CT slice; Slice 26/50; Liver; 512x512

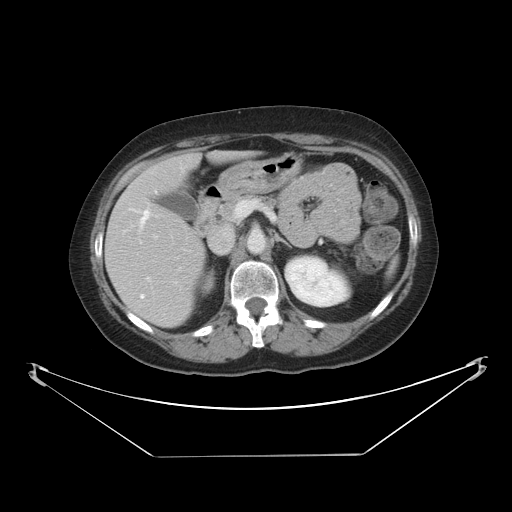 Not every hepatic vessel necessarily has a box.
<segmentation>
  <hepatic_vessel>box=[154, 236, 156, 237]; box=[140, 294, 143, 297]; box=[140, 210, 149, 225]</hepatic_vessel>
</segmentation>